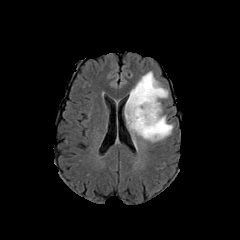
FLAIR MR.
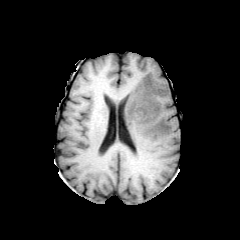
T1-weighted MR.
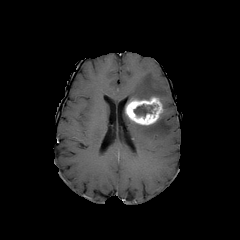
Post-contrast T1-weighted MR.
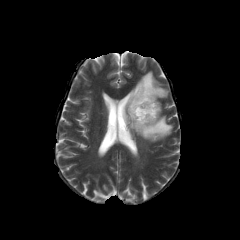
T2-weighted MRI.
Image size 240x240.
Edema: (126,115,173,141), (129,71,168,99).
Enhancing tumor: (125,97,162,125).
Non-enhancing tumor core: (134,105,152,115).